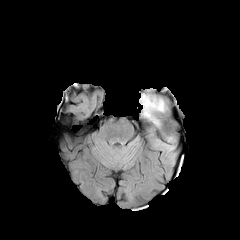
FLAIR magnetic resonance.
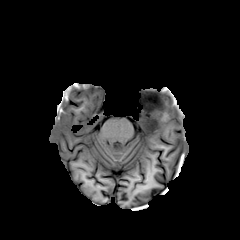
T1-weighted magnetic resonance.
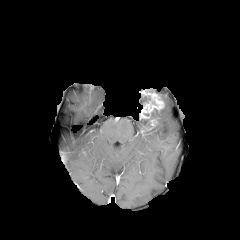
Post-contrast T1-weighted magnetic resonance.
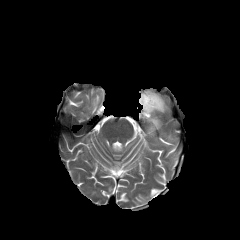
T2-weighted MR.
{
  "enhancing_tumor": [
    "(left=141, top=91, right=164, bottom=118)",
    "(left=150, top=119, right=157, bottom=129)"
  ]
}